CT scan slice
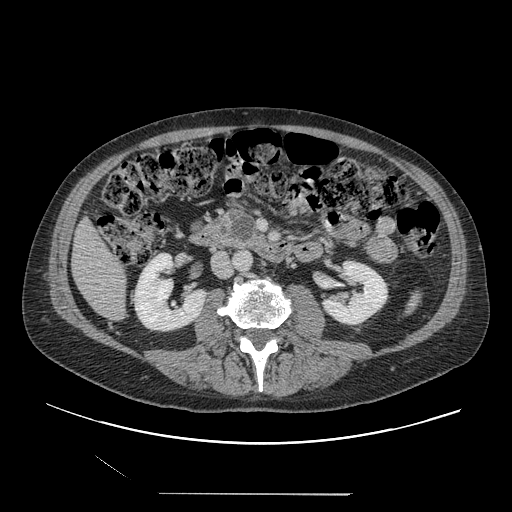 • pancreatic tumor: <box>231,217,253,241</box>
• pancreas: <box>210,208,265,249</box>